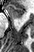 Hippocampus. MRI slice.

{
  "anterior_hippocampus": [
    "left=9, top=5, right=24, bottom=19"
  ]
}